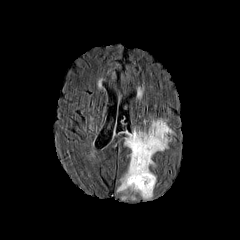
FLAIR magnetic resonance.
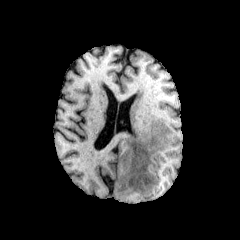
T1-weighted MRI.
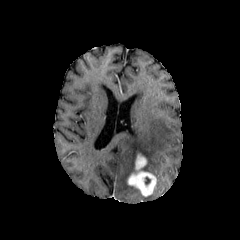
Post-contrast T1-weighted magnetic resonance.
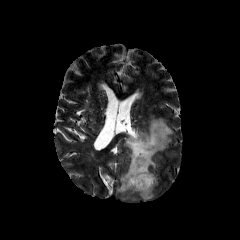
T2-weighted MR image.
Brain
Segmented structures:
- enhancing tumor: 127 153 156 196
- edema: 116 117 175 200